Slice 464/856. 512x512 px. Liver. CT scan slice. 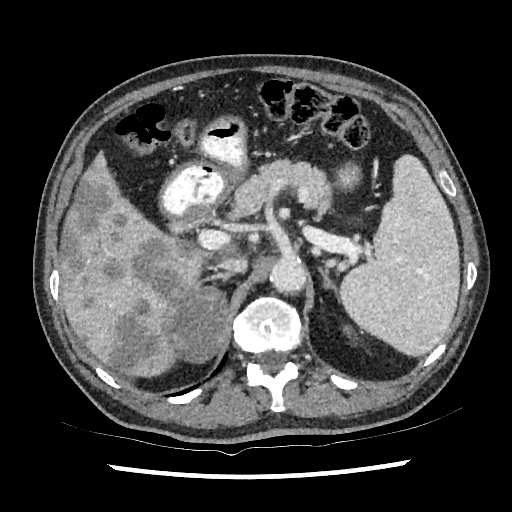 <segmentation>
  <hepatic_lesion>108, 299, 163, 370; 81, 295, 94, 308; 80, 334, 89, 343; 81, 275, 87, 287; 101, 257, 126, 282; 131, 237, 197, 299; 61, 171, 111, 275; 109, 214, 127, 243</hepatic_lesion>
  <liver>61, 152, 176, 374; 163, 244, 239, 289; 61, 197, 74, 250</liver>
</segmentation>